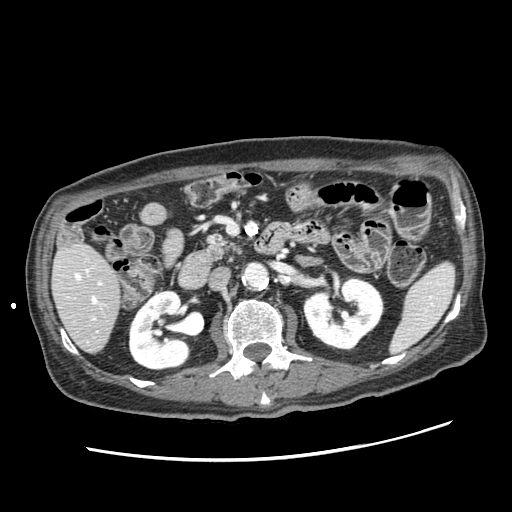

CT scan slice

The pancreas appears at box(207, 235, 226, 257).